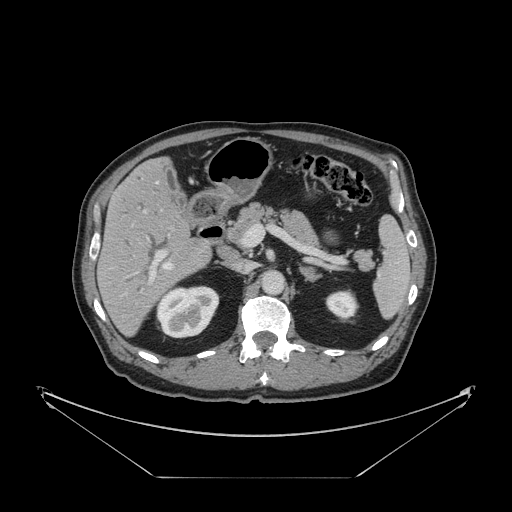 CT scan slice; Liver
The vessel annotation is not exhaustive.
Hepatic vessel at bbox(150, 250, 166, 281); bbox(163, 263, 171, 269); bbox(156, 181, 158, 183); bbox(242, 224, 264, 245); bbox(143, 210, 145, 212).